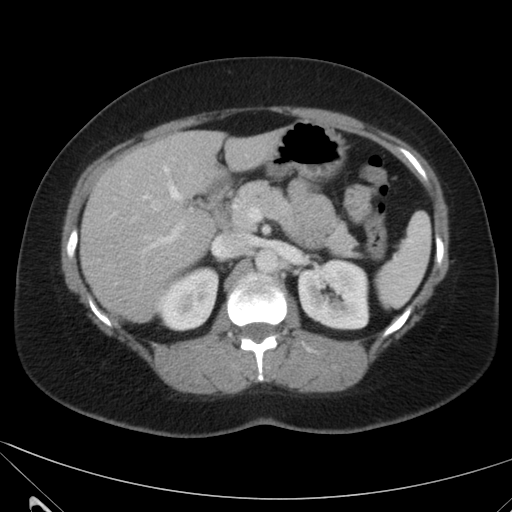 Liver | Computed tomography
Liver at rect(225, 132, 277, 170); rect(80, 131, 224, 321).
Kidney at rect(160, 270, 216, 328); rect(299, 261, 367, 327).